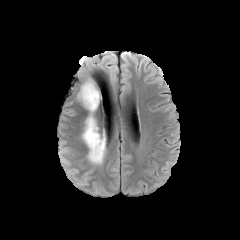
FLAIR MRI.
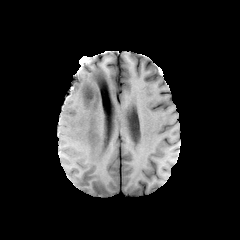
T1-weighted magnetic resonance.
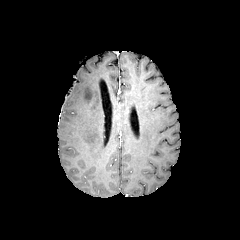
Post-contrast T1-weighted magnetic resonance.
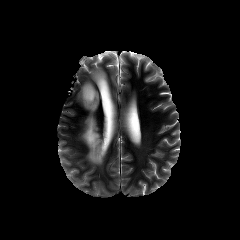
Same slice, T2-weighted magnetic resonance.
Brain.
Edema: bounding box box=[78, 80, 106, 163]; box=[98, 53, 114, 64].